Slice 129/139 | Computed tomography

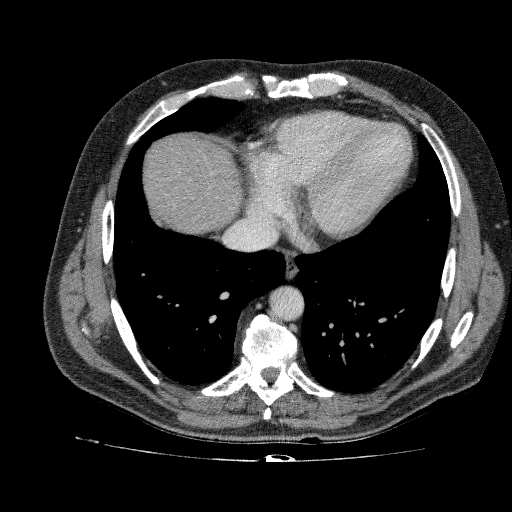

liver: (143, 133, 243, 235)